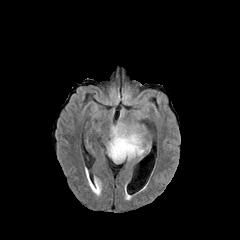
FLAIR MR image.
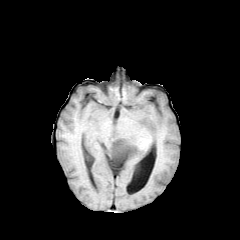
T1-weighted MR.
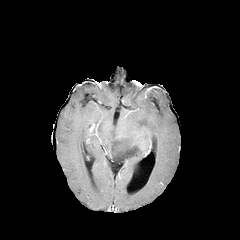
Same slice, post-contrast T1-weighted MR image.
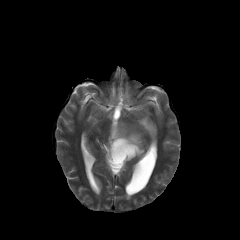
T2-weighted MRI of the same slice.
240x240 px | Brain
The non-enhancing tumor core lies within (left=111, top=140, right=137, bottom=160). 3 edema regions are bounded by (left=122, top=87, right=131, bottom=105), (left=109, top=90, right=120, bottom=105), (left=105, top=108, right=151, bottom=164).